Abdomen, Computed tomography, Slice 260/605, Image width 434 mm
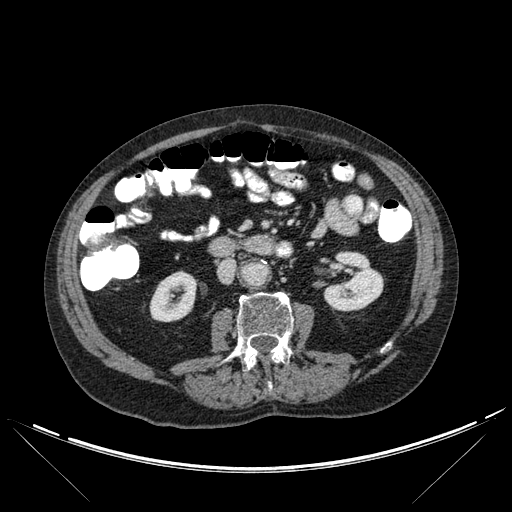 Annotated regions:
- bone: rect(266, 382, 271, 394); rect(229, 292, 293, 368)
- kidney: rect(150, 271, 196, 321); rect(324, 252, 382, 310)